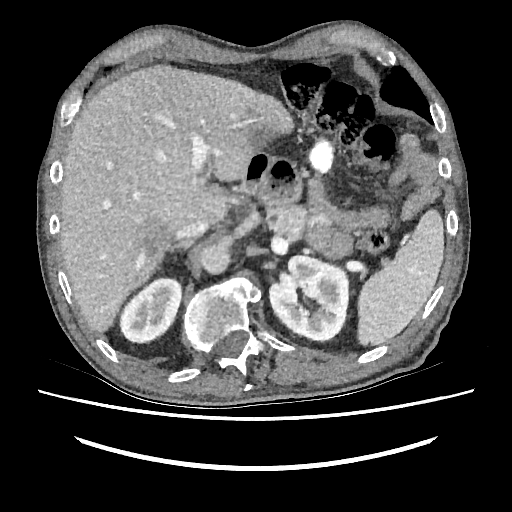 CT scan slice

Liver at box=[60, 66, 293, 331].
Kidney at box=[121, 279, 180, 342]; box=[270, 256, 347, 340].
Hepatic lesion at box=[139, 220, 169, 255]; box=[246, 122, 278, 151].